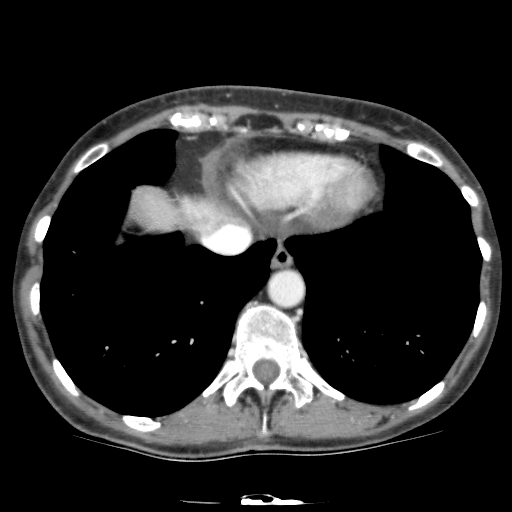

CT image; Abdomen

liver_lesion:
  - bbox(199, 215, 212, 226)
liver:
  - bbox(131, 186, 233, 230)